Slice index 87. Image size 240x240.
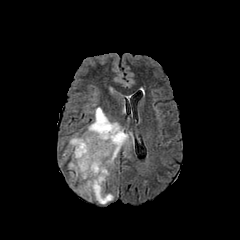
FLAIR MR image.
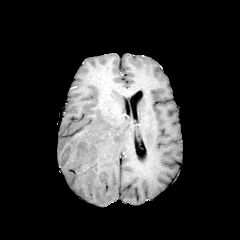
T1-weighted MR image.
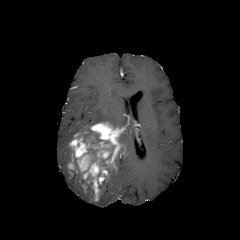
Same slice, post-contrast T1-weighted MRI.
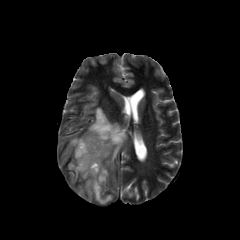
T2-weighted MR.
Findings:
• enhancing tumor: box=[69, 122, 123, 200]; box=[68, 154, 74, 169]
• non-enhancing tumor core: box=[83, 129, 103, 144]; box=[88, 148, 97, 158]; box=[85, 176, 92, 187]; box=[70, 150, 81, 176]
• edema: box=[75, 183, 94, 201]; box=[120, 131, 134, 150]; box=[98, 176, 114, 204]; box=[87, 107, 121, 128]